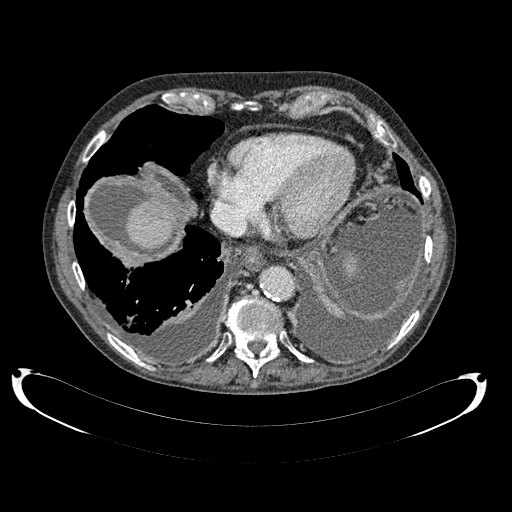

512x512 px; Computed tomography

liver:
  - 128,197,173,247